FLAIR MR.
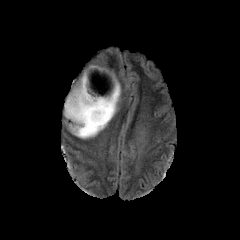
T1-weighted MR image.
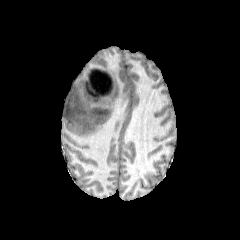
Post-contrast T1-weighted MRI.
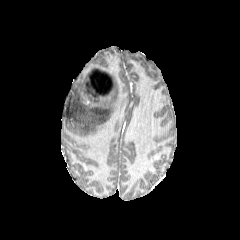
T2-weighted MR.
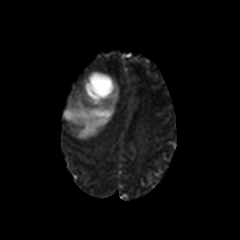
240x240 px. Head.
Edema at region(63, 73, 119, 139).
Non-enhancing tumor core at region(95, 110, 105, 115).